CT
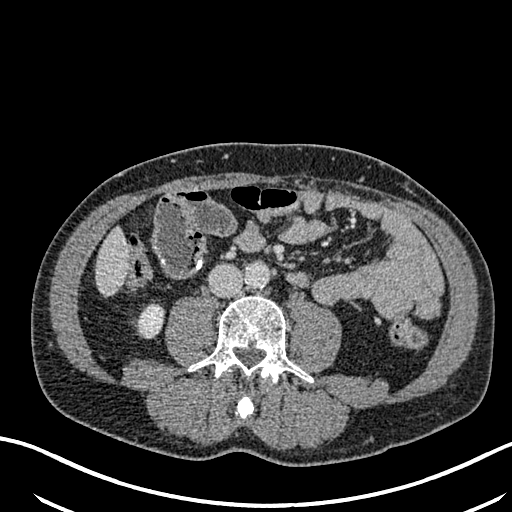 Kidney — (139,305,162,337).
Liver — (97,228,126,293).